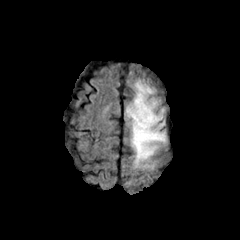
FLAIR MR.
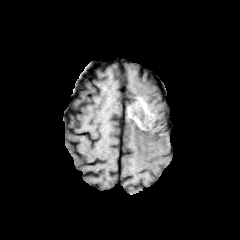
T1-weighted MR of the same slice.
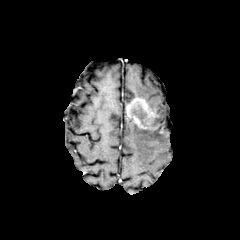
Post-contrast T1-weighted MR.
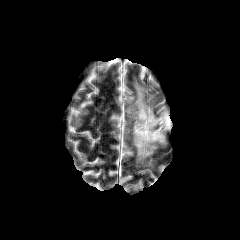
T2-weighted MR image of the same slice.
Head
{"non-enhancing_tumor_core": ["region(156, 115, 164, 132)", "region(129, 104, 156, 129)"], "enhancing_tumor": ["region(127, 98, 154, 116)"], "edema": ["region(125, 80, 166, 168)"]}